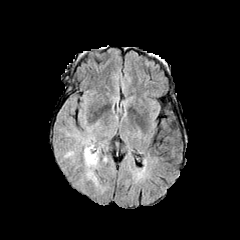
FLAIR magnetic resonance.
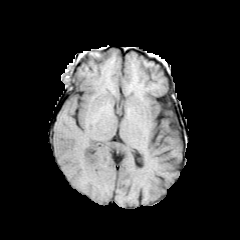
T1-weighted MR.
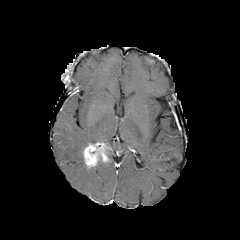
Post-contrast T1-weighted MRI.
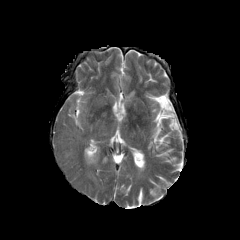
T2-weighted MR image.
Head.
Enhancing tumor: bounding box (left=83, top=141, right=104, bottom=167).
Edema: bounding box (left=72, top=121, right=98, bottom=155), (left=84, top=145, right=103, bottom=190).